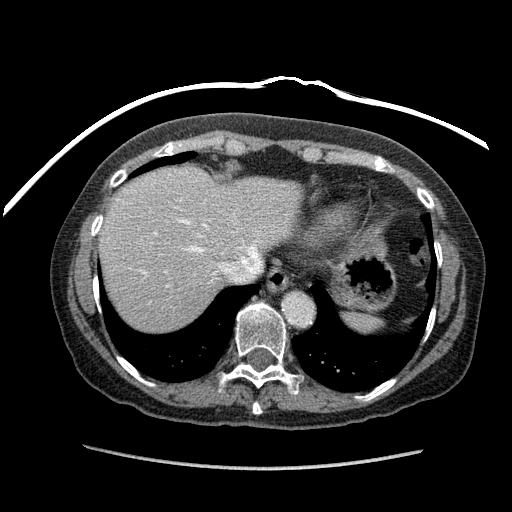

CT image
liver:
  - 100:165:298:331